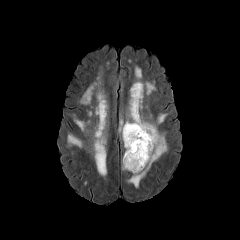
FLAIR magnetic resonance.
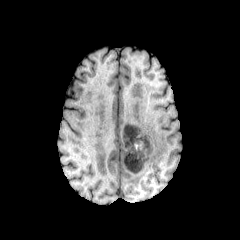
T1-weighted MRI.
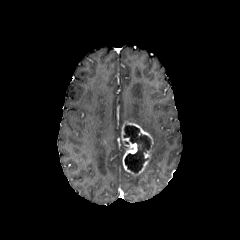
Same slice, post-contrast T1-weighted magnetic resonance.
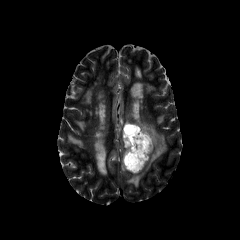
T2-weighted MR image of the same slice.
3 enhancing tumor regions appear at 121:123:136:174, 126:121:153:144, 136:149:152:174. The non-enhancing tumor core is located at 123:123:153:174. 7 edema regions are bounded by 145:81:155:99, 93:91:107:176, 126:66:167:188, 157:114:167:124, 68:135:82:148, 78:83:97:105, 73:119:87:132.